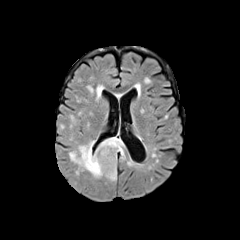
FLAIR MRI.
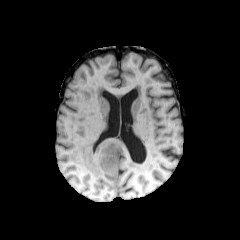
Same slice, T1-weighted magnetic resonance.
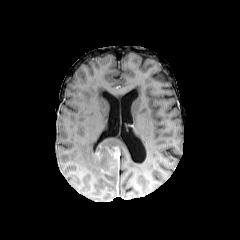
Post-contrast T1-weighted MR.
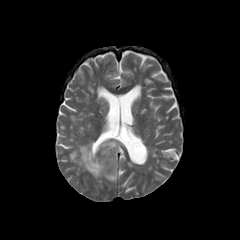
T2-weighted MR.
Brain | Image size 240x240
Edema = box(100, 136, 125, 159); box(69, 140, 116, 180).
Enhancing tumor = box(101, 147, 120, 174).
Non-enhancing tumor core = box(98, 144, 119, 170).